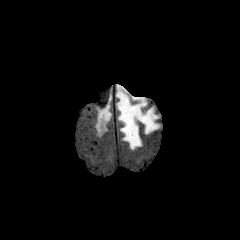
FLAIR MR image.
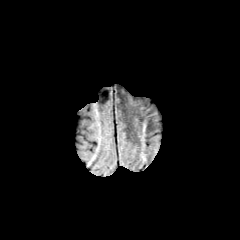
Same slice, T1-weighted magnetic resonance.
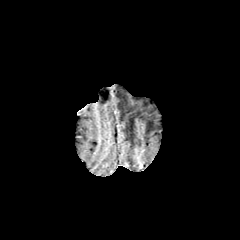
Same slice, post-contrast T1-weighted MR.
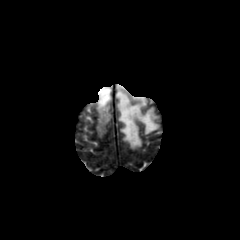
T2-weighted magnetic resonance of the same slice.
240x240 | Head
The edema appears at box=[116, 84, 159, 149].